240x240
FLAIR MR image.
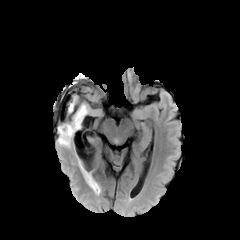
T1-weighted MRI.
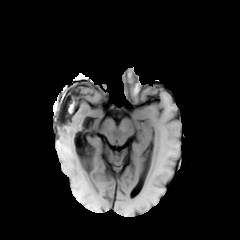
Post-contrast T1-weighted MRI.
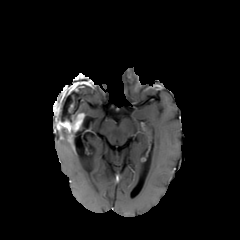
T2-weighted MRI.
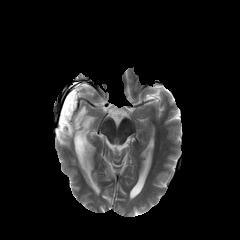
{"non-enhancing_tumor_core": ["(left=61, top=100, right=76, bottom=122)"], "edema": ["(left=78, top=159, right=99, bottom=194)", "(left=57, top=130, right=71, bottom=148)", "(left=70, top=93, right=89, bottom=115)"], "enhancing_tumor": ["(left=57, top=113, right=84, bottom=132)"]}